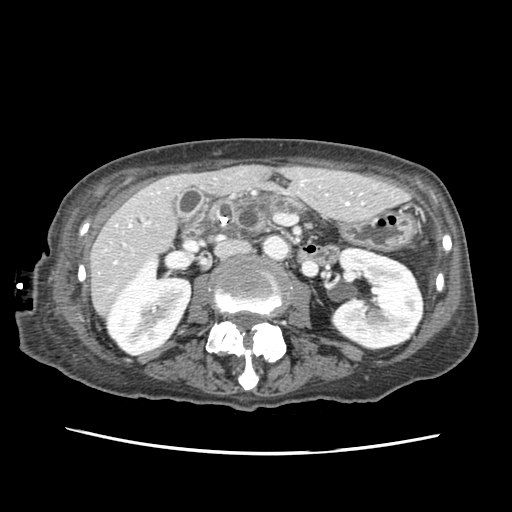

CT.

pancreas:
  - l=235, t=195, r=303, b=233